FLAIR MRI.
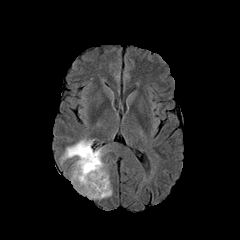
T1-weighted MR.
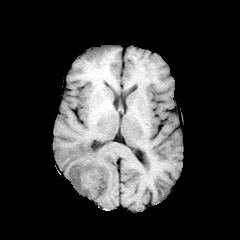
Post-contrast T1-weighted MR.
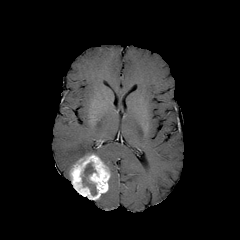
T2-weighted magnetic resonance.
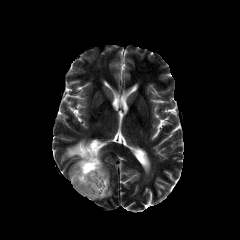
{"non-enhancing_tumor_core": ["84:163:94:176"], "edema": ["100:187:111:199", "62:139:105:162"], "enhancing_tumor": ["69:153:109:199"]}